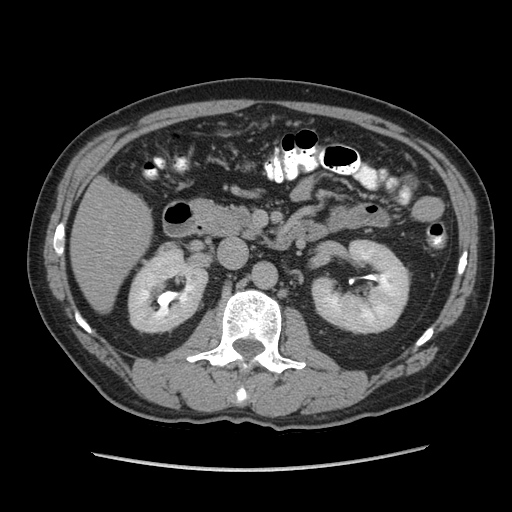
512x512 px | CT image
<segmentation>
  <pancreas>200, 204, 261, 240</pancreas>
</segmentation>